Slice index 81 | Head | Image size 240x240
FLAIR magnetic resonance.
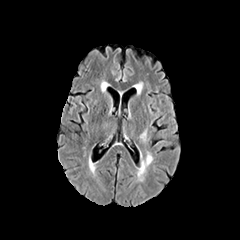
T1-weighted magnetic resonance.
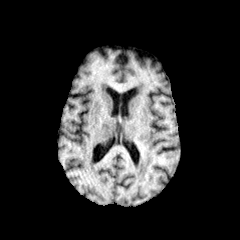
Post-contrast T1-weighted magnetic resonance.
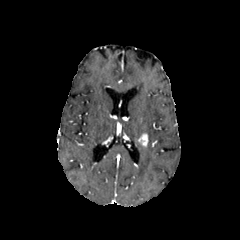
T2-weighted MR.
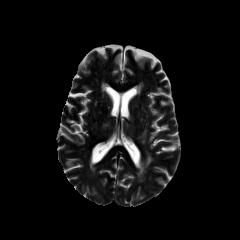
The edema is located at left=135, top=151, right=153, bottom=181. The enhancing tumor is bounded by left=138, top=132, right=148, bottom=147.